CT slice.
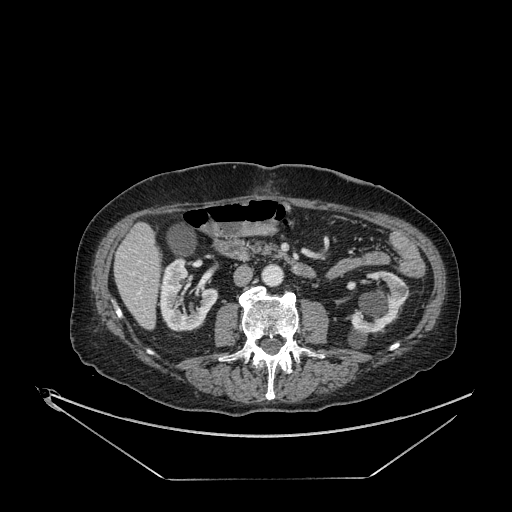
The liver appears at [x1=114, y1=223, x2=159, y2=329]. 3 kidney regions appear at [x1=351, y1=271, x2=408, y2=332], [x1=160, y1=259, x2=217, y2=330], [x1=347, y1=282, x2=355, y2=289].